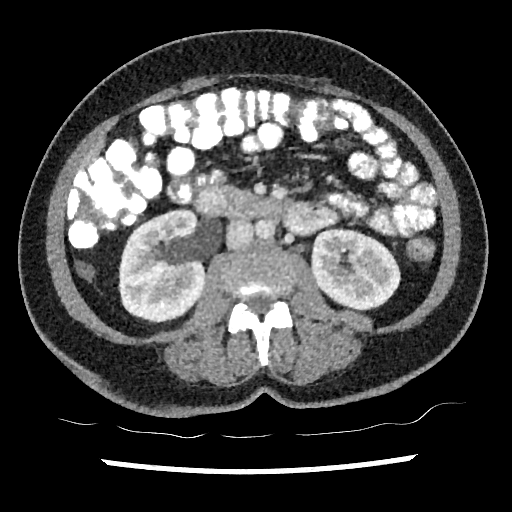 512x512 | CT image

Annotated regions:
* kidney: x1=120, y1=211, x2=204, y2=321; x1=312, y1=230, x2=399, y2=309
* liver: x1=83, y1=139, x2=103, y2=167